512x512; Abdomen; CT scan slice; Field of view 434 mm wide, 1.00 mm slice spacing
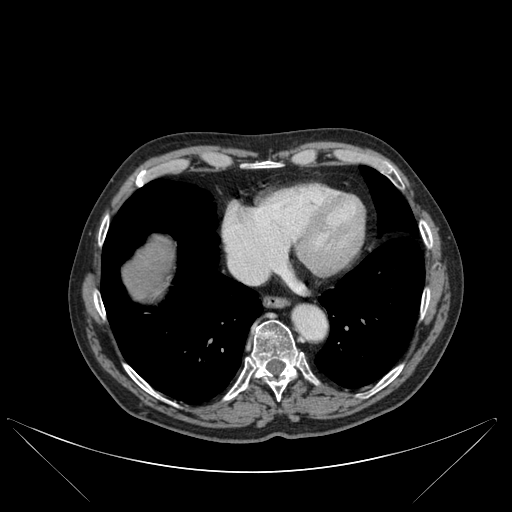
Liver — box=[123, 238, 173, 300].
Lung — box=[315, 166, 424, 388]; box=[101, 179, 262, 403].
Bone — box=[385, 165, 397, 180]; box=[136, 170, 146, 186]; box=[371, 365, 402, 394]; box=[98, 216, 108, 244]; box=[421, 289, 429, 317]; box=[224, 320, 297, 400]; box=[420, 221, 432, 247]; box=[124, 365, 159, 397]; box=[297, 357, 317, 383]; box=[94, 295, 105, 316]; box=[252, 162, 280, 168].